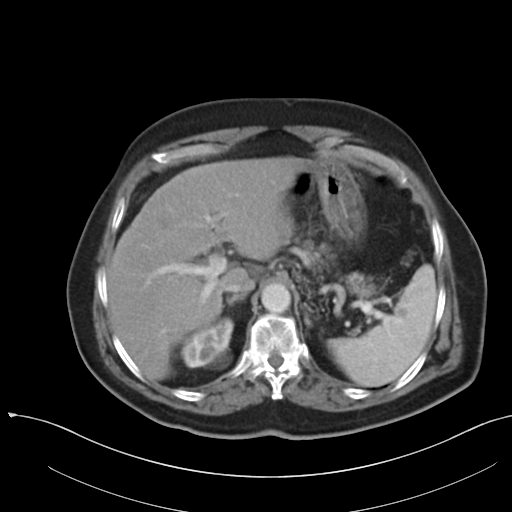
CT slice.

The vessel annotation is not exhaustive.
hepatic vessel: <box>143,244,147,247</box>, <box>161,346,163,348</box>, <box>235,193,238,196</box>, <box>221,212,227,215</box>, <box>145,257,225,302</box>, <box>222,284,228,287</box>, <box>228,193,231,196</box>, <box>200,213,213,225</box>, <box>230,236,233,238</box>, <box>158,328,165,335</box>, <box>193,288,195,291</box>